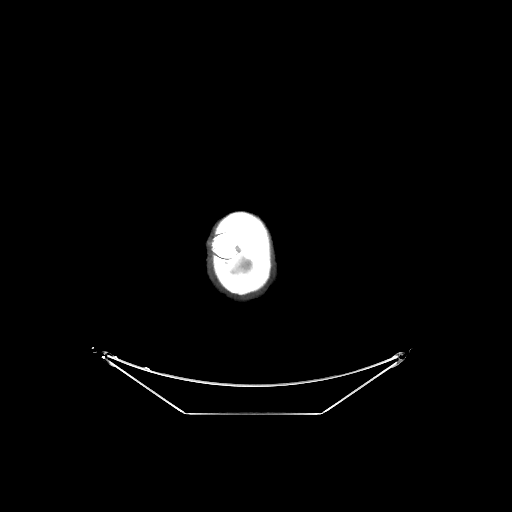
Head, CT scan slice
The brain lies within <bbox>241, 261, 250, 269</bbox>.